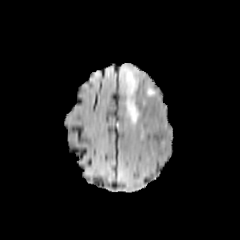
FLAIR MR.
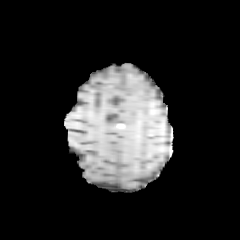
T1-weighted MRI.
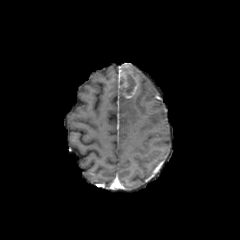
Post-contrast T1-weighted MRI of the same slice.
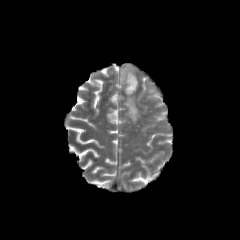
Same slice, T2-weighted MR image.
Image size 240x240 | Head
enhancing tumor: <box>120,64,138,98</box> | edema: <box>125,95,139,122</box> | non-enhancing tumor core: <box>120,74,136,94</box>